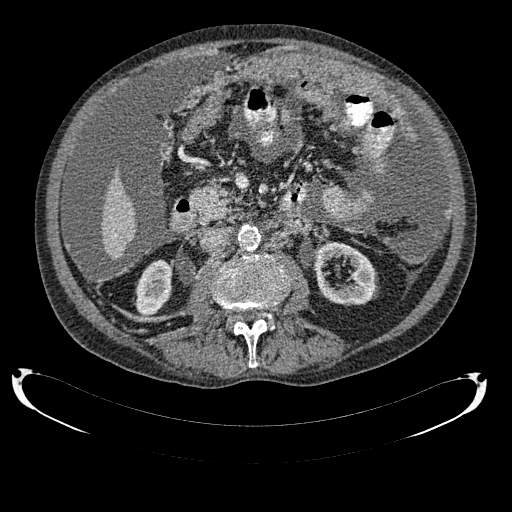 512x512. CT scan slice. 2 kidney regions are located at 315,242,375,304; 136,260,171,315. The liver appears at 102,171,135,259.